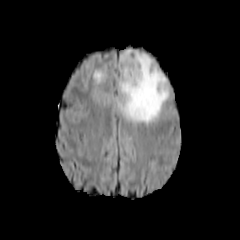
FLAIR MRI.
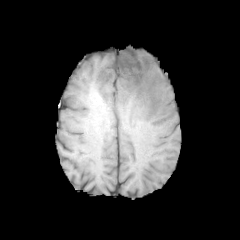
T1-weighted MR image.
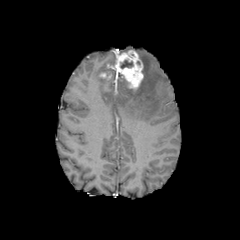
Post-contrast T1-weighted MRI.
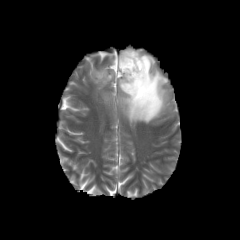
Same slice, T2-weighted MR.
Head
The non-enhancing tumor core is at <box>120,59,133,68</box>. 2 edema regions are located at <box>118,52,168,125</box>, <box>92,70,108,84</box>. The enhancing tumor appears at <box>109,50,143,90</box>.